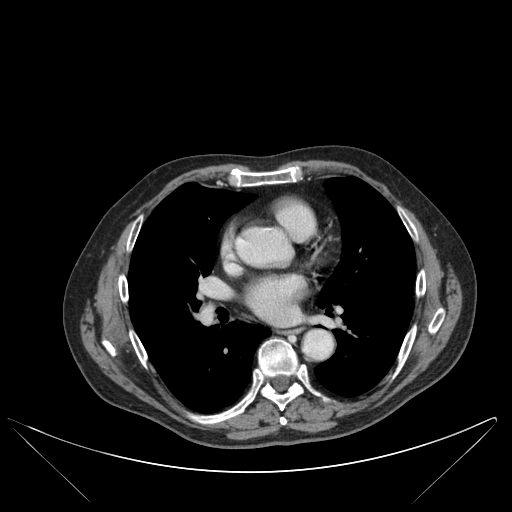

CT slice. <segmentation>
  <bone>(129, 331, 146, 366), (402, 212, 416, 235), (231, 168, 297, 185), (395, 326, 416, 374), (190, 339, 309, 423), (416, 271, 425, 295), (103, 341, 114, 355), (429, 309, 444, 332), (118, 275, 128, 301), (127, 224, 137, 249)</bone>
  <lung>(128, 182, 270, 413), (314, 177, 415, 396)</lung>
</segmentation>